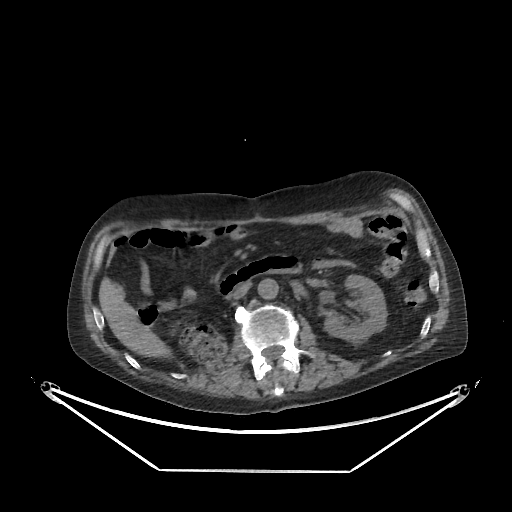 512x512 px. Liver. CT. • liver: bbox(99, 279, 169, 356)
• kidney: bbox(319, 275, 387, 342)